CT image, Slice 365 of 696 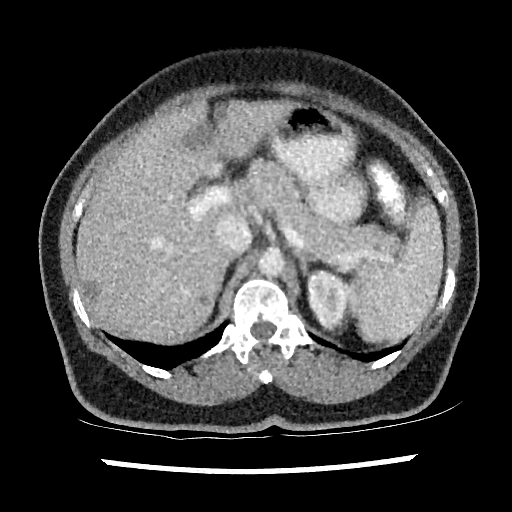

Hepatic lesion at [84,281,100,301], [216,107,227,117], [200,297,212,305], [184,125,211,148].
Kidney at [309,271,359,326].
Liver at [77,98,296,340].